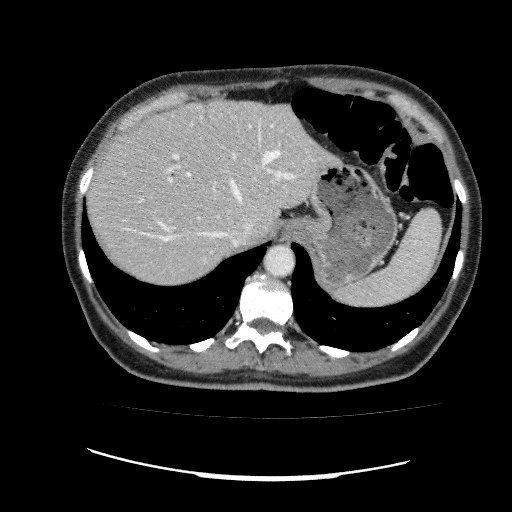 Liver. CT.

The liver appears at x1=87, y1=99, x2=339, y2=286.